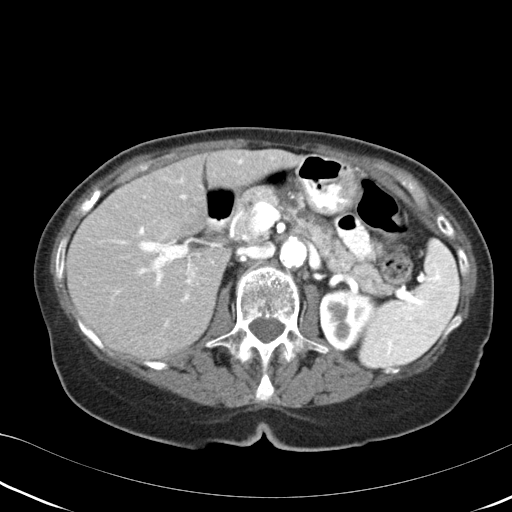

CT

Findings:
* pancreatic tumor: bbox=[281, 182, 300, 209]
* pancreas: bbox=[222, 184, 391, 296]